240x240 | Brain | Slice 130 of 155
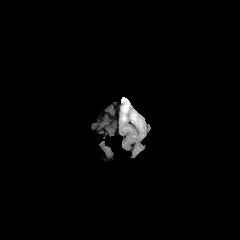
FLAIR MR.
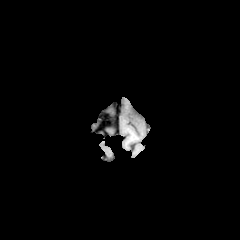
T1-weighted MR image.
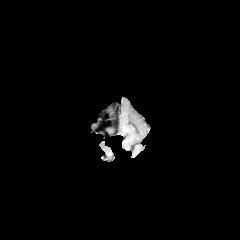
Post-contrast T1-weighted magnetic resonance.
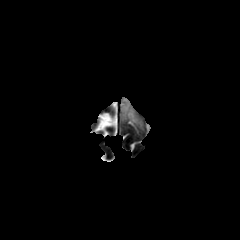
T2-weighted MRI.
edema:
  - 120 97 145 130